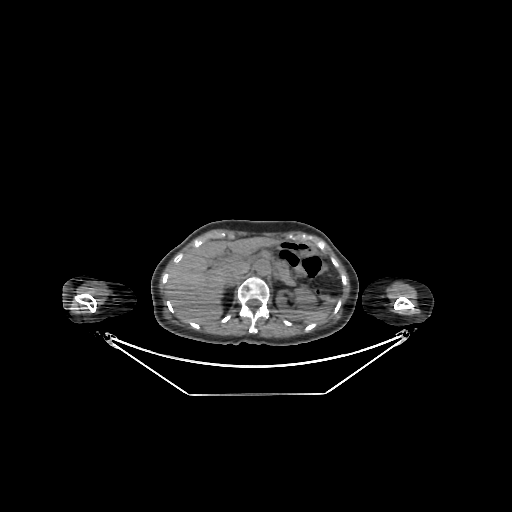 CT slice, 512x512
The liver is located at (x1=165, y1=237, x2=273, y2=324). The kidney appears at (x1=276, y1=285, x2=319, y2=320).